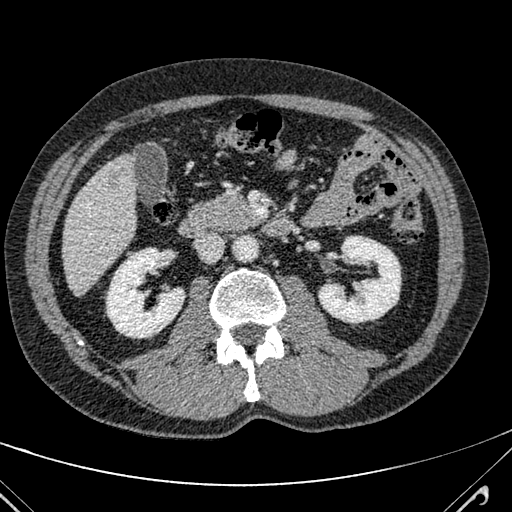

CT scan slice, Liver
Focal liver lesion: (110, 173, 121, 188).
Liver: (63, 156, 135, 294).